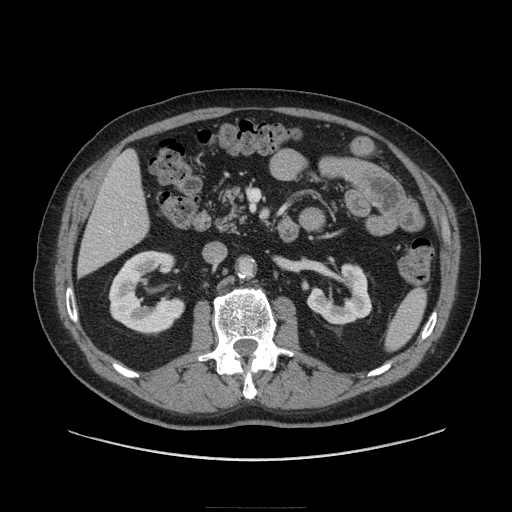

Abdomen. CT scan slice.

Segmented structures:
* pancreas: region(212, 184, 249, 235)